FLAIR MR image.
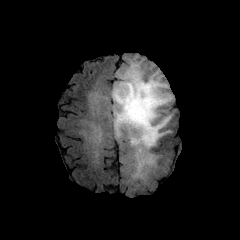
T1-weighted magnetic resonance.
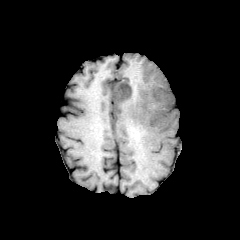
Post-contrast T1-weighted MR image.
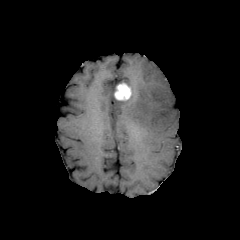
T2-weighted MRI.
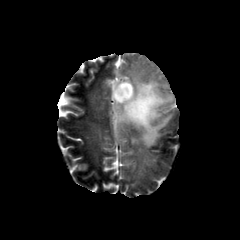
Brain, 240x240 px
Enhancing tumor = left=114, top=82, right=132, bottom=100.
Edema = left=108, top=99, right=114, bottom=129; left=114, top=61, right=173, bottom=170.
Non-enhancing tumor core = left=120, top=122, right=141, bottom=138; left=155, top=106, right=163, bottom=121; left=112, top=71, right=139, bottom=95; left=130, top=86, right=170, bottom=110; left=113, top=100, right=119, bottom=129.